CT slice; 512x512 px
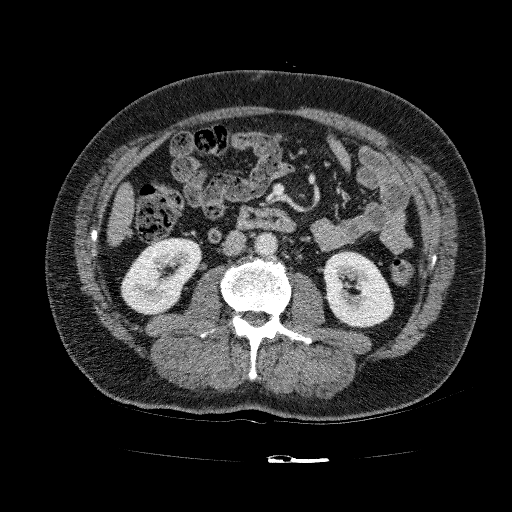

liver:
  - [108, 182, 134, 245]
kidney:
  - [324, 252, 392, 326]
  - [122, 239, 200, 313]